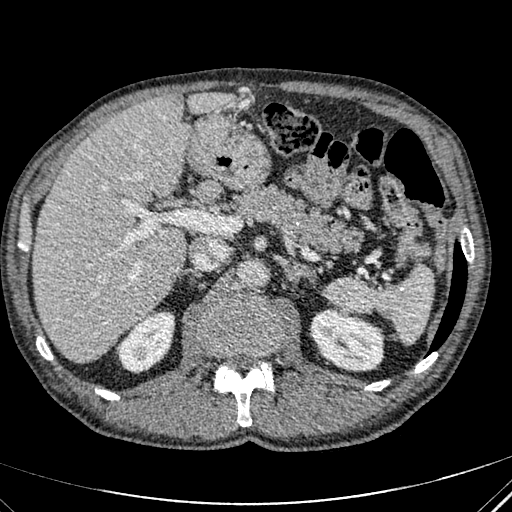
CT image. Image size 512x512.
2 kidney regions are located at [119, 313, 173, 371], [312, 311, 382, 369]. 3 liver regions are located at [33, 97, 189, 361], [198, 183, 218, 199], [187, 92, 234, 112]. The liver lesion lies within [158, 95, 178, 108].